CT; Slice 138 of 260; Abdomen 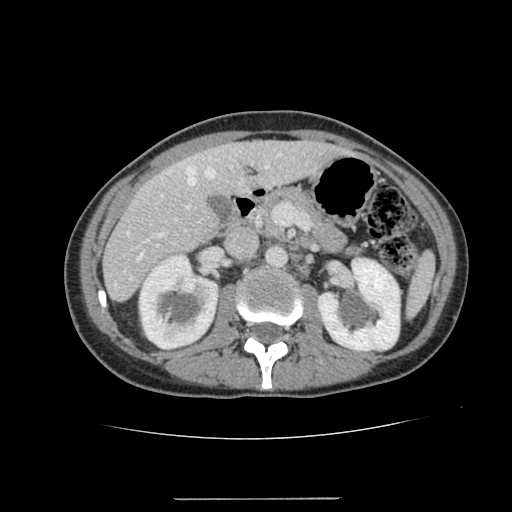
liver: x1=101, y1=139, x2=349, y2=300 | kidney: x1=140, y1=255, x2=217, y2=348; x1=318, y1=258, x2=399, y2=350